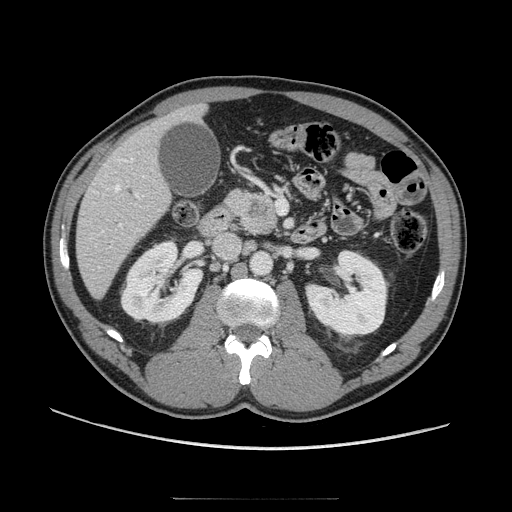

CT scan slice. 512x512 px. pancreatic tumor: l=245, t=197, r=275, b=218 | pancreas: l=224, t=190, r=279, b=236